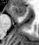

MR. Medial temporal lobe. The anterior hippocampus is at l=10, t=5, r=26, b=16.